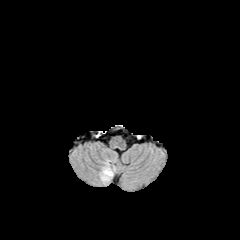
FLAIR MRI.
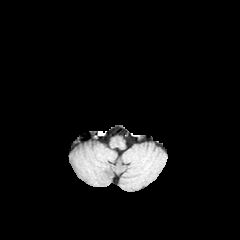
T1-weighted MR image of the same slice.
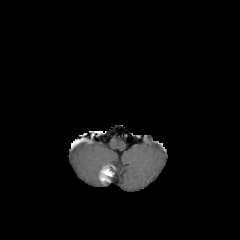
Same slice, post-contrast T1-weighted magnetic resonance.
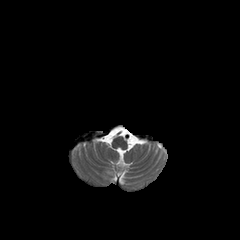
T2-weighted magnetic resonance.
Image size 240x240
Non-enhancing tumor core at (101, 169, 112, 181).